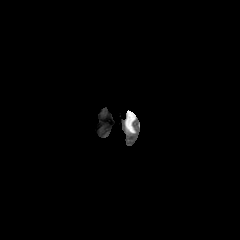
FLAIR magnetic resonance.
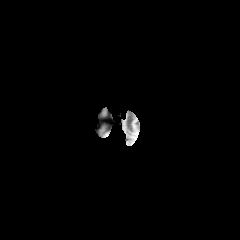
Same slice, T1-weighted MR image.
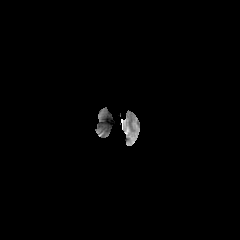
Post-contrast T1-weighted MRI.
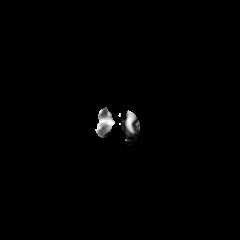
T2-weighted magnetic resonance.
Brain.
Edema: [124, 110, 136, 134].